CT scan slice, Image size 512x512 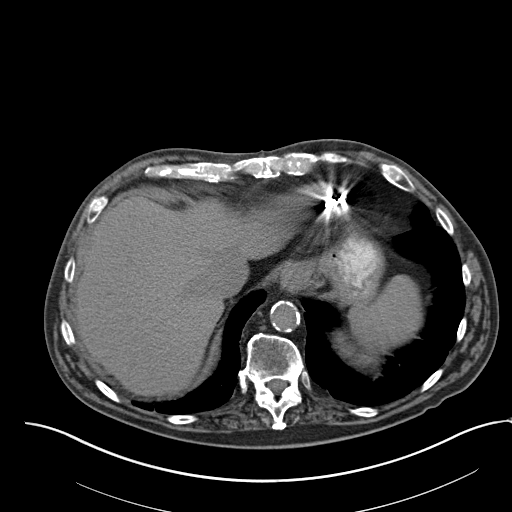

The spleen is at 353 276 421 346.